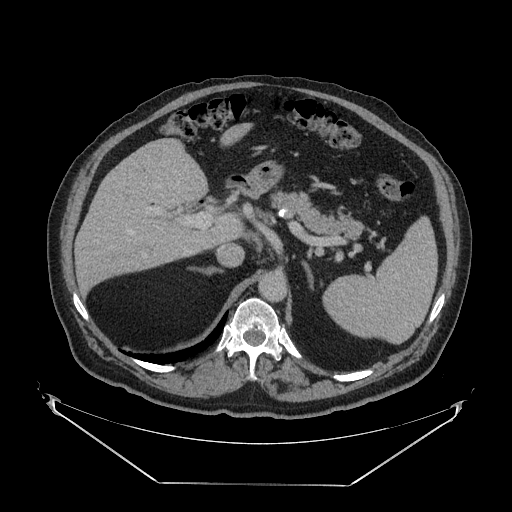 Computed tomography | Abdomen
<segmentation>
  <pancreas>271, 193, 362, 238</pancreas>
</segmentation>